Image size 240x240 | Brain | Slice index 77
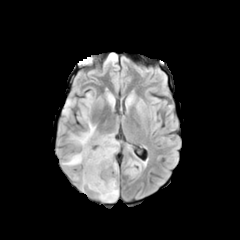
FLAIR MRI.
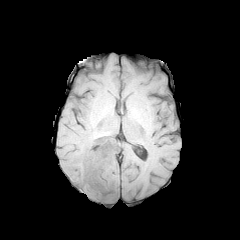
T1-weighted magnetic resonance.
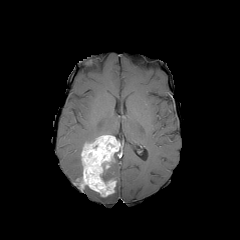
Same slice, post-contrast T1-weighted MRI.
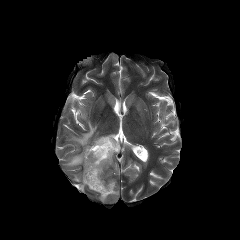
T2-weighted magnetic resonance.
The enhancing tumor is located at box(79, 135, 119, 197). The non-enhancing tumor core appears at box(100, 159, 115, 181). 5 edema regions appear at box(62, 153, 81, 166); box(63, 99, 75, 116); box(70, 93, 99, 148); box(94, 182, 118, 202); box(106, 154, 118, 177).